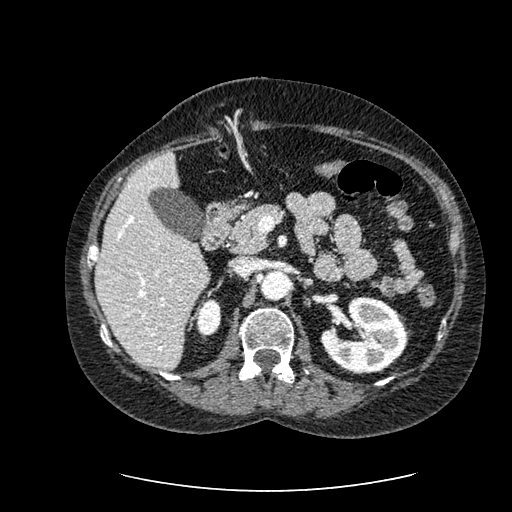

Image size 512x512; CT scan slice

2 kidney regions are bounded by (left=197, top=300, right=220, bottom=334), (left=322, top=298, right=406, bottom=372). The liver appears at (left=95, top=154, right=209, bottom=369).